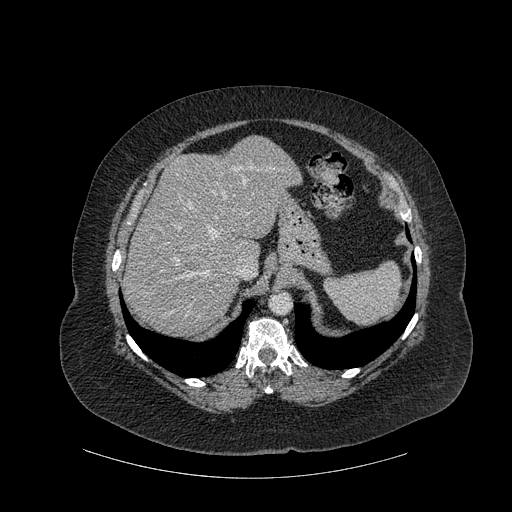

Image size 512x512, Liver, CT

* lung: (x1=121, y1=299, x2=255, y2=376), (x1=294, y1=274, x2=416, y2=369)
* liver: (x1=124, y1=136, x2=299, y2=337)
* bone: (x1=402, y1=314, x2=417, y2=338), (x1=401, y1=210, x2=411, y2=220), (x1=342, y1=368, x2=359, y2=377), (x1=236, y1=319, x2=307, y2=376), (x1=415, y1=246, x2=421, y2=262), (x1=126, y1=335, x2=146, y2=360), (x1=112, y1=250, x2=120, y2=270), (x1=185, y1=378, x2=204, y2=386)